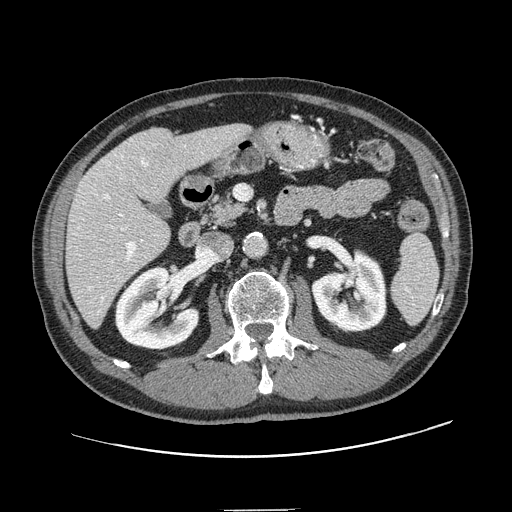

CT scan slice
Segmented structures:
* pancreas: left=208, top=191, right=248, bottom=228